Image size 512x512; Abdomen; Field of view 348 mm wide, 0.80 mm slice spacing; CT slice

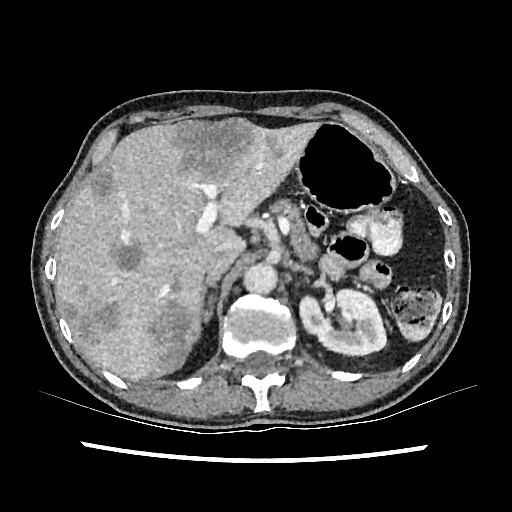

liver:
  - 58, 123, 320, 379
kidney:
  - 300, 290, 386, 358
hepatic_lesion:
  - 147, 277, 196, 368
  - 78, 284, 87, 294
  - 90, 171, 113, 196
  - 110, 242, 144, 271
  - 58, 296, 120, 343
  - 264, 135, 285, 161
  - 167, 118, 256, 180